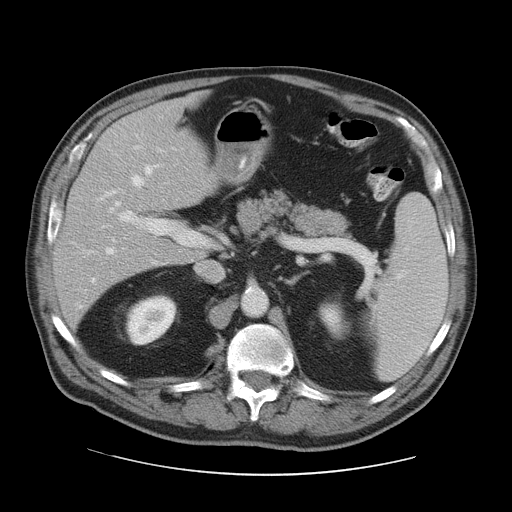
CT image | Image size 512x512

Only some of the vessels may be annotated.
hepatic vessel: 153 261 155 263, 115 202 119 205, 91 278 94 281, 145 165 154 173, 133 175 142 185, 120 211 201 239, 106 248 112 253, 110 208 113 212